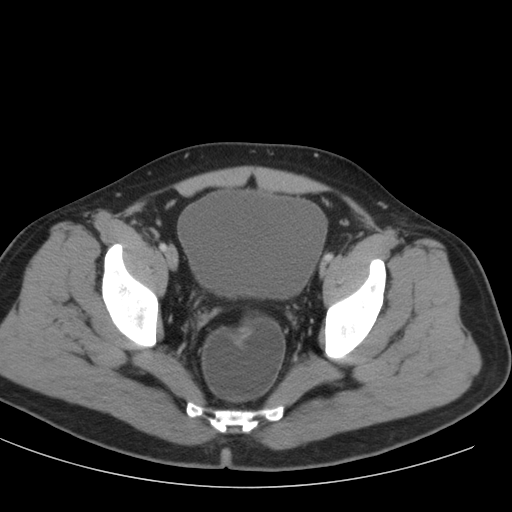 CT | 512x512

<segmentation>
  <urinary_bladder>rect(181, 187, 326, 299)</urinary_bladder>
</segmentation>